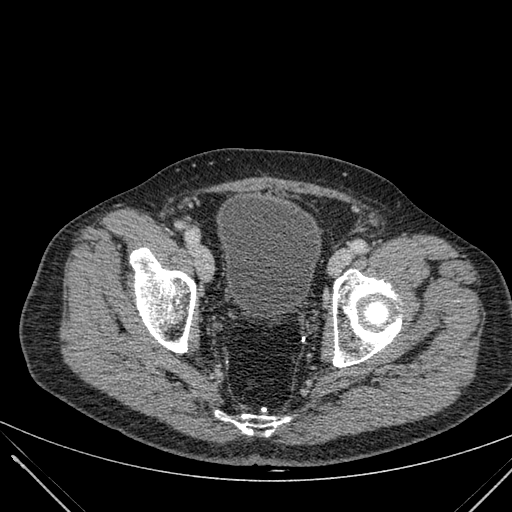

CT slice | Pelvis
The urinary bladder is bounded by l=216, t=197, r=321, b=314.